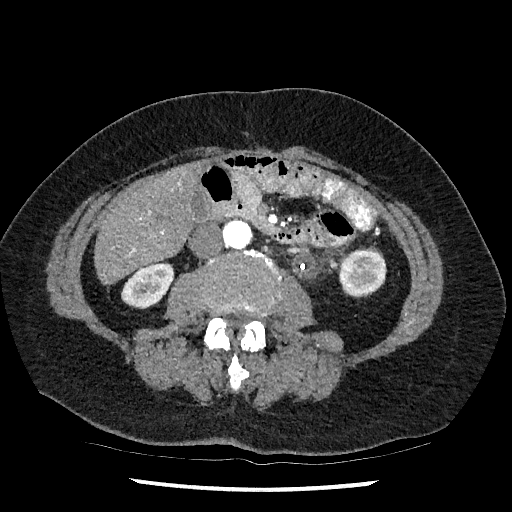

512x512. Abdomen. CT.
Kidney = (340, 250, 385, 295), (122, 264, 173, 307).
Liver = (95, 161, 205, 283).